Image size 240x240; Image width 240 mm; Brain
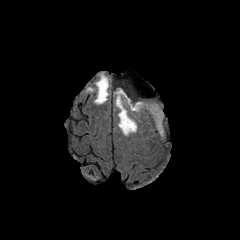
FLAIR MRI.
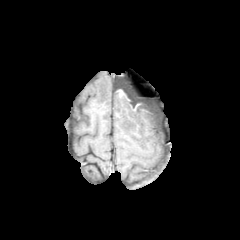
T1-weighted MR image.
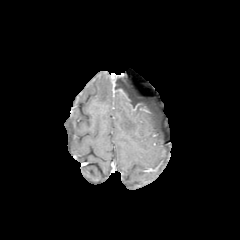
Post-contrast T1-weighted MR of the same slice.
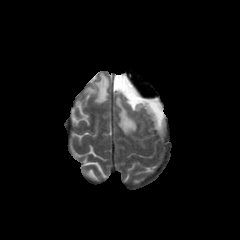
T2-weighted MR image of the same slice.
Findings:
- edema: 86:73:111:104, 115:87:162:135
- non-enhancing tumor core: 128:96:161:117